Brain, Field of view 240 mm wide, 1.00 mm slice spacing, Slice 105/155
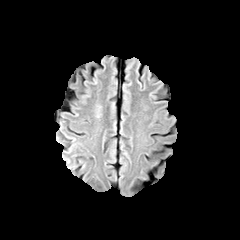
FLAIR MRI.
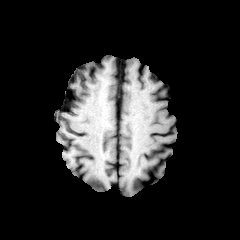
T1-weighted MR image of the same slice.
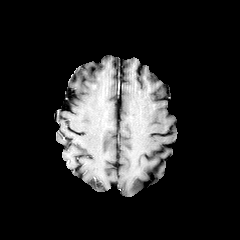
Post-contrast T1-weighted MRI.
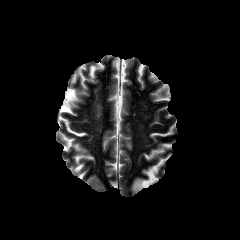
T2-weighted MRI.
Annotated regions:
• edema: [95,104,101,117]